CT slice | Pelvis

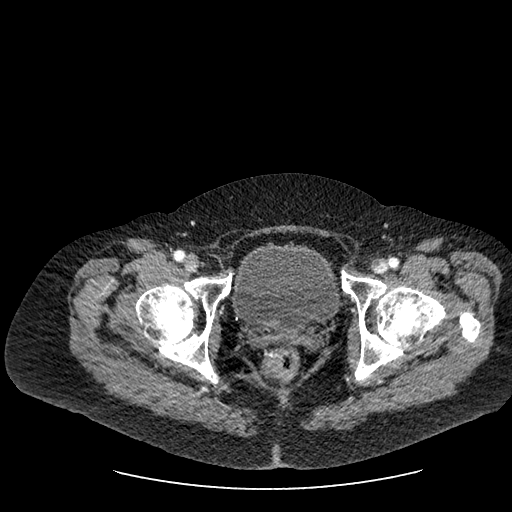
urinary bladder: box(230, 243, 340, 336)